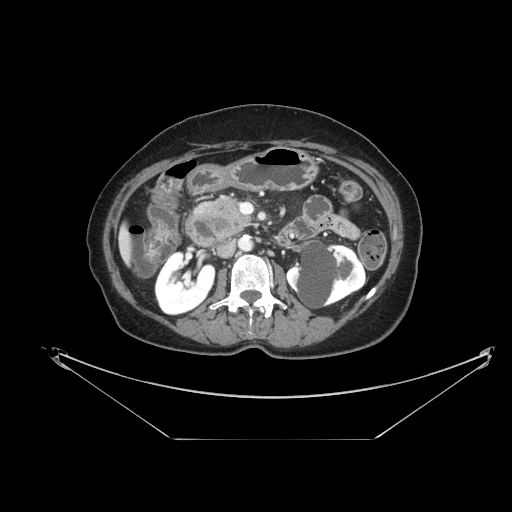
Computed tomography
Pancreatic tumor — <bbox>211, 218, 229, 231</bbox>.
Pancreas — <bbox>195, 197, 249, 241</bbox>.